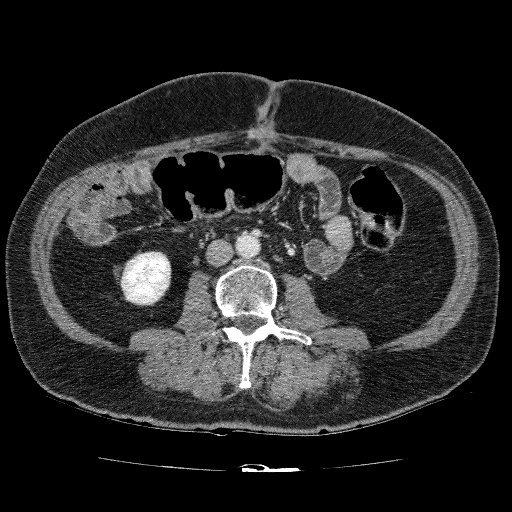

CT image
The kidney is located at (left=121, top=251, right=170, bottom=304).